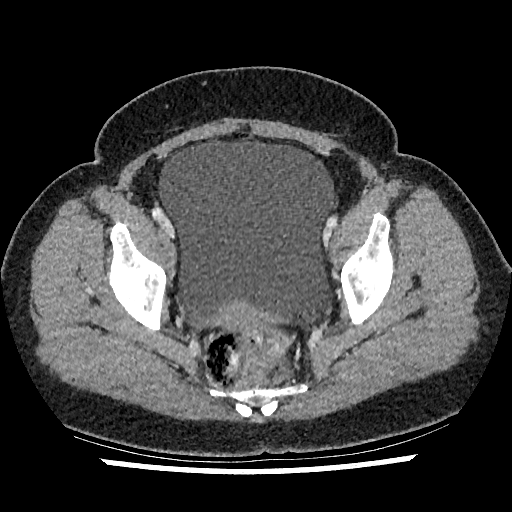 Pelvis | CT image | Image size 512x512

urinary bladder: (159,140,333,324)